Brain
FLAIR magnetic resonance.
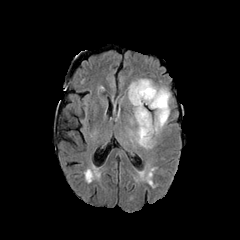
T1-weighted MRI.
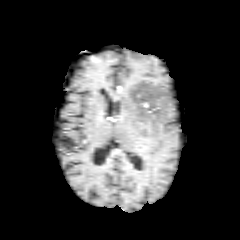
Post-contrast T1-weighted MR.
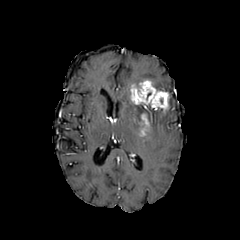
T2-weighted MR image.
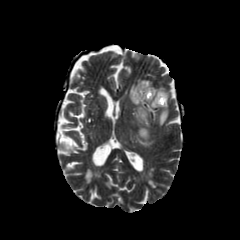
* edema: 127:81:170:148, 131:79:149:88
* enhancing tumor: 131:81:168:109